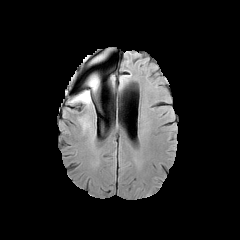
FLAIR magnetic resonance.
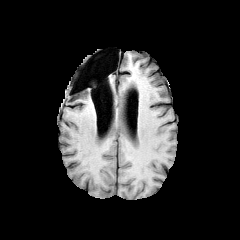
T1-weighted MRI.
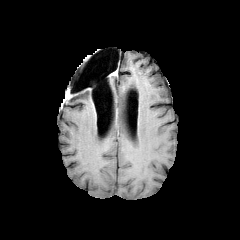
Same slice, post-contrast T1-weighted MR image.
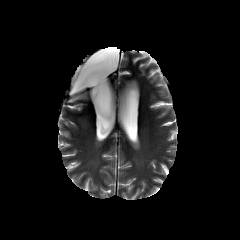
T2-weighted MR image.
{"edema": ["[70,75,99,106]"]}